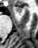
Magnetic resonance; Medial temporal lobe

anterior_hippocampus:
  - (14,7,22,12)